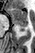 Magnetic resonance
anterior_hippocampus:
  - x1=11 y1=8 x2=27 y2=23
posterior_hippocampus:
  - x1=16 y1=24 x2=27 y2=26
  - x1=20 y1=28 x2=24 y2=30